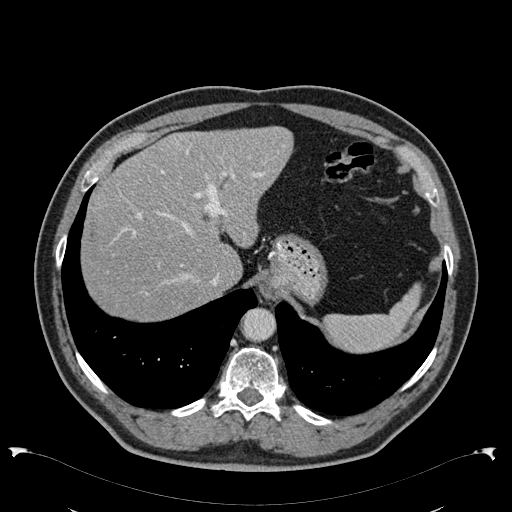 CT slice | 512x512
Liver at (x1=82, y1=126, x2=293, y2=319).